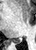
MR. Medial temporal lobe. 36x50 px.

Posterior hippocampus: bounding box x1=8, y1=39, x2=19, y2=43.